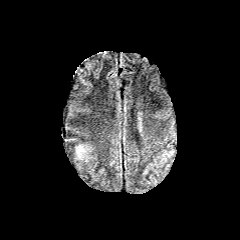
FLAIR MRI.
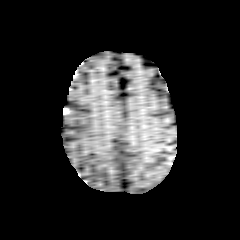
Same slice, T1-weighted magnetic resonance.
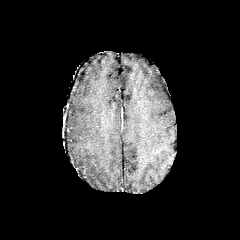
Post-contrast T1-weighted magnetic resonance.
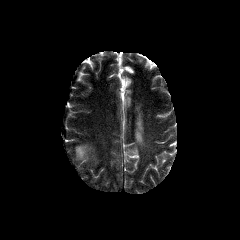
T2-weighted MR.
Image size 240x240 | Brain
Annotated regions:
• edema: left=76, top=144, right=90, bottom=157